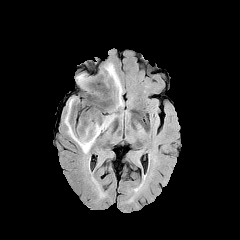
FLAIR MR.
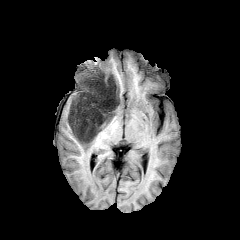
T1-weighted magnetic resonance.
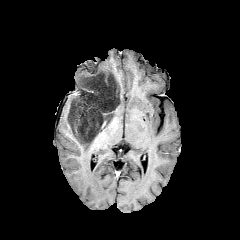
Post-contrast T1-weighted MRI of the same slice.
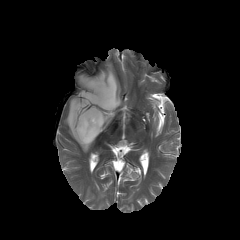
Same slice, T2-weighted MR image.
Head
non-enhancing tumor core: rect(74, 71, 120, 141); rect(68, 108, 75, 125); rect(82, 76, 95, 87) | edema: rect(77, 74, 85, 85); rect(65, 99, 93, 153); rect(104, 62, 124, 106); rect(94, 74, 107, 108)